Slice 55 of 155
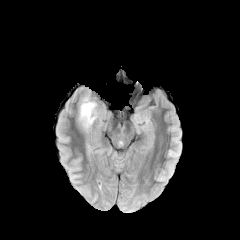
FLAIR magnetic resonance.
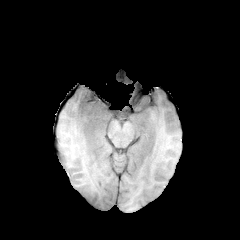
T1-weighted MR image of the same slice.
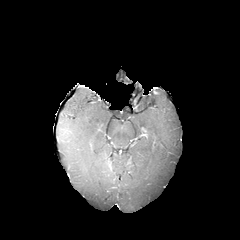
Post-contrast T1-weighted MRI.
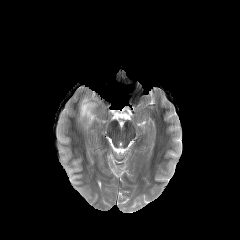
T2-weighted MR image of the same slice.
Findings:
• edema: (x1=78, y1=95, x2=98, y2=129)